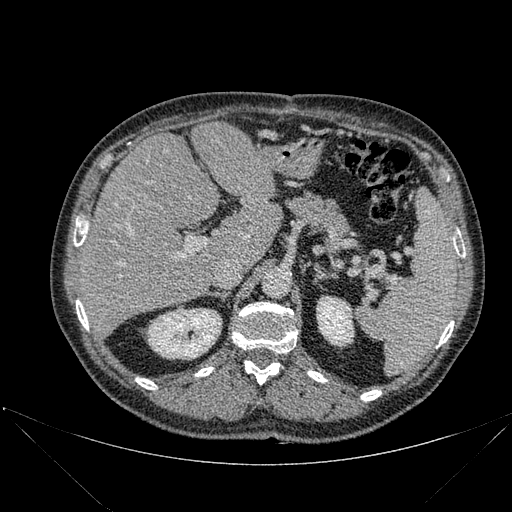 CT scan slice
Liver — left=77, top=133, right=222, bottom=337; left=191, top=122, right=283, bottom=272.
Kidney — left=316, top=296, right=353, bottom=345; left=148, top=308, right=221, bottom=359.
Bone — left=307, top=371, right=326, bottom=382; left=361, top=390, right=381, bottom=401; left=195, top=367, right=213, bottom=376; left=135, top=377, right=157, bottom=389; left=232, top=302, right=297, bottom=353; left=437, top=321, right=453, bottom=347; left=244, top=361, right=282, bottom=384; left=73, top=220, right=87, bottom=246; left=76, top=300, right=88, bottom=330; left=454, top=242, right=465, bottom=257.